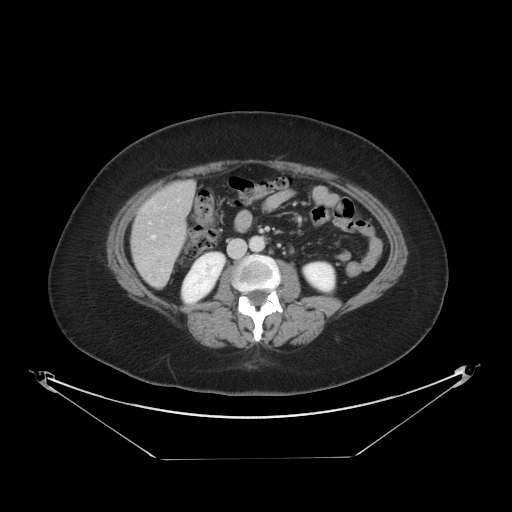 CT.
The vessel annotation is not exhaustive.
The hepatic vessel appears at 152,235,155,238.